CT, Abdomen, Field of view 408 mm wide, 5.00 mm slice spacing
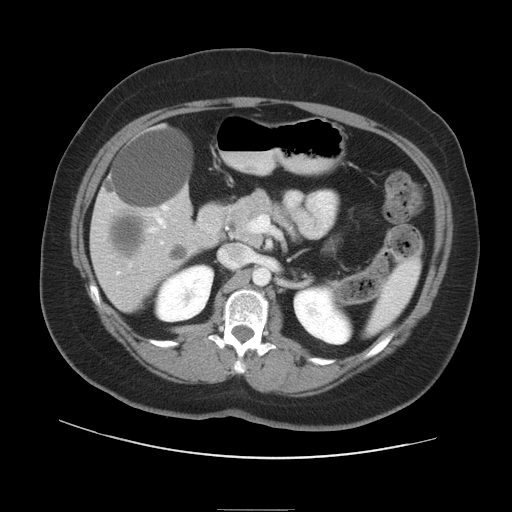
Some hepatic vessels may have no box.
Findings:
- hepatic vessel: 157,218,163,225; 163,206,166,208